FLAIR MR image.
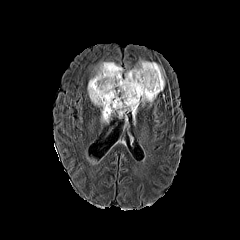
T1-weighted MR.
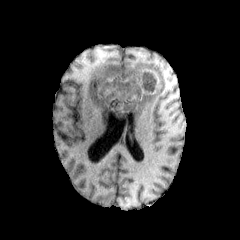
Post-contrast T1-weighted MR image.
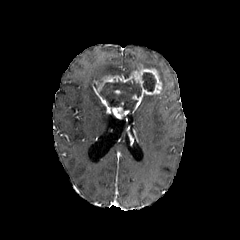
T2-weighted MR.
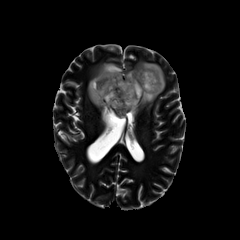
Head
Non-enhancing tumor core: bounding box (left=142, top=72, right=156, bottom=92), (left=97, top=79, right=141, bottom=114).
Enhancing tumor: bounding box (left=112, top=106, right=129, bottom=117), (left=94, top=65, right=162, bottom=113).
Edema: bounding box (left=140, top=94, right=157, bottom=110), (left=87, top=58, right=166, bottom=123).